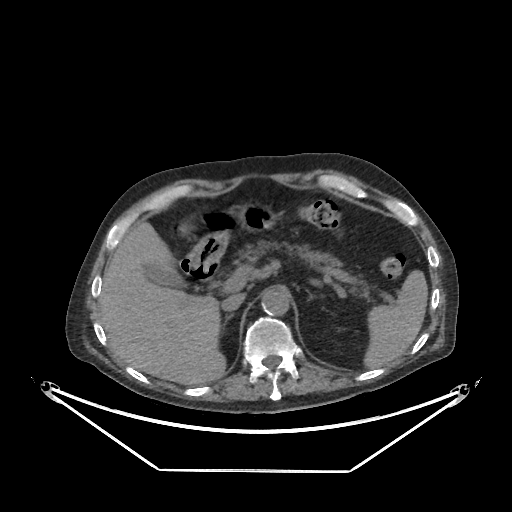 Computed tomography
3 liver regions are located at box(94, 273, 100, 291); box(92, 223, 225, 385); box(225, 284, 238, 290).